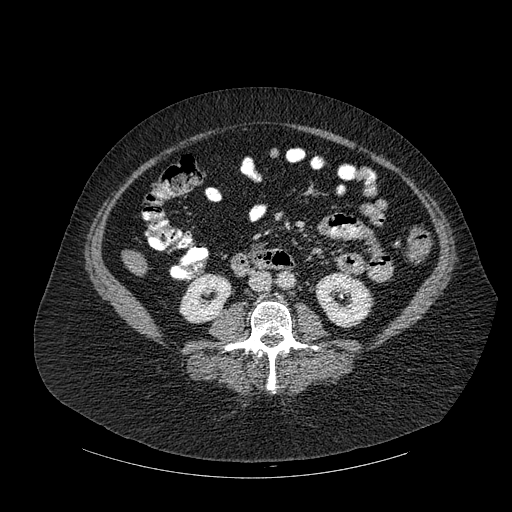

Image size 512x512; Computed tomography
Liver: {"x1": 122, "y1": 250, "x2": 147, "y2": 275}.
Kidney: {"x1": 316, "y1": 273, "x2": 370, "y2": 326}, {"x1": 180, "y1": 274, "x2": 230, "y2": 322}.
Bone: {"x1": 225, "y1": 302, "x2": 308, "y2": 392}.